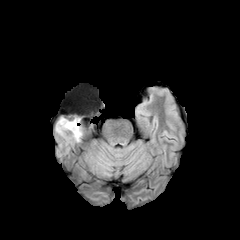
FLAIR MR image.
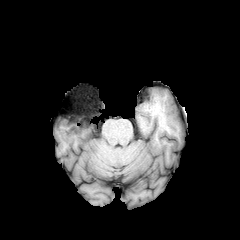
Same slice, T1-weighted MRI.
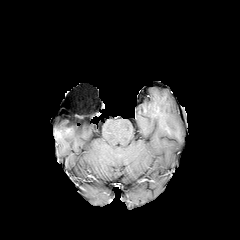
Post-contrast T1-weighted magnetic resonance.
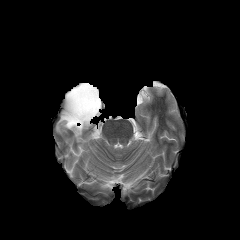
T2-weighted magnetic resonance.
Annotated regions:
- non-enhancing tumor core: [x1=60, y1=114, x2=81, y2=127]
- edema: [x1=56, y1=118, x2=82, y2=144]